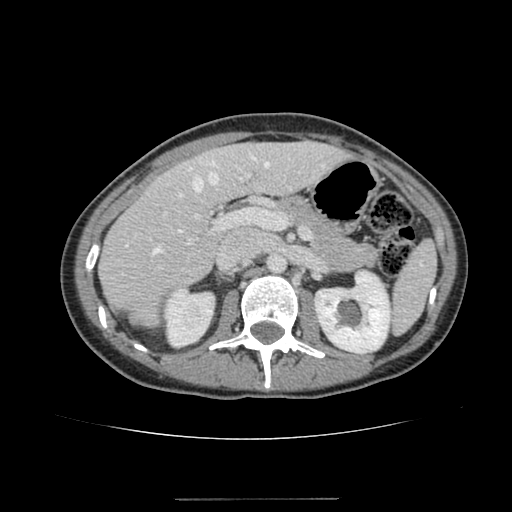

CT slice.

Liver: bbox(98, 142, 347, 327).
Kidney: bbox(315, 271, 390, 353); bbox(165, 289, 213, 346).